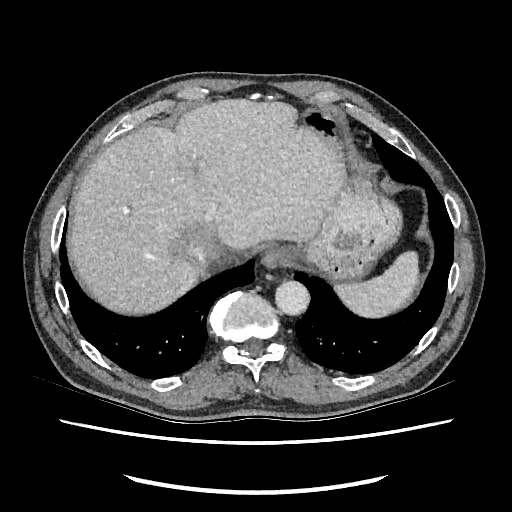

CT slice
hepatic lesion: bbox=[174, 226, 205, 261] | liver: bbox=[71, 100, 342, 311]